FLAIR MR image.
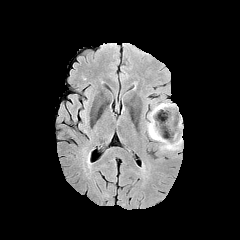
T1-weighted MRI.
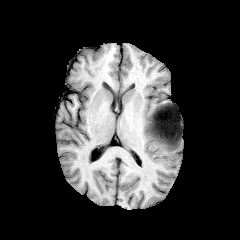
Post-contrast T1-weighted MR image.
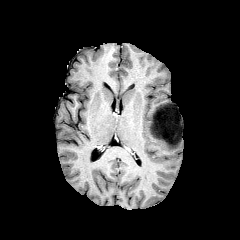
T2-weighted MR image.
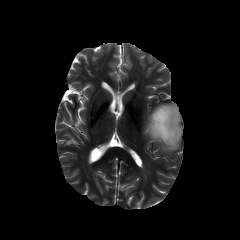
Brain
Edema: (145,103,182,150).
Non-enhancing tumor core: (162,111,176,140), (152,122,159,135).